Image width 240 mm
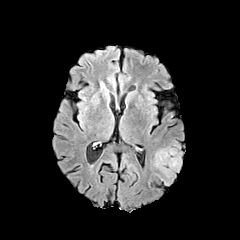
FLAIR MR.
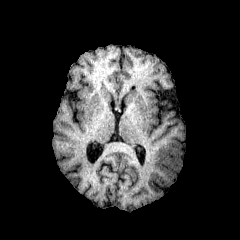
T1-weighted MRI.
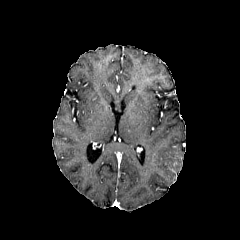
Post-contrast T1-weighted MR.
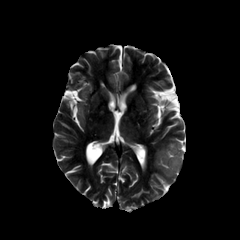
T2-weighted MR.
<segmentation>
  <edema>x1=150, y1=148, x2=175, y2=186</edema>
  <non-enhancing_tumor_core>x1=160, y1=141, x2=182, y2=175</non-enhancing_tumor_core>
</segmentation>